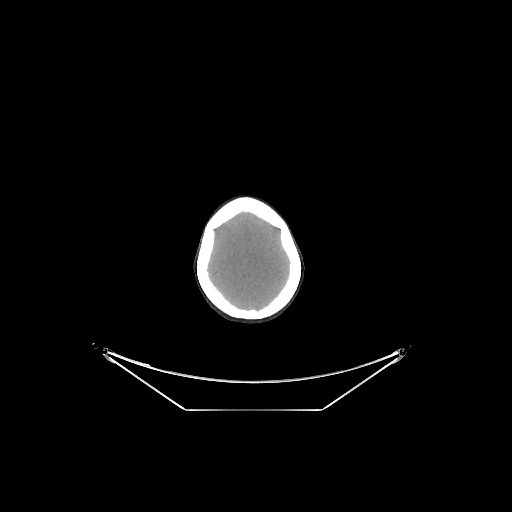
Image size 512x512. CT.
<segmentation>
  <brain>box(207, 212, 290, 310)</brain>
</segmentation>